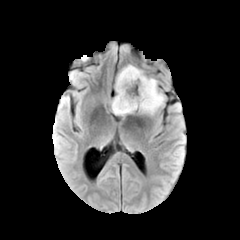
FLAIR magnetic resonance.
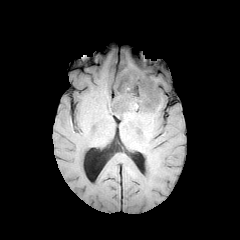
T1-weighted MR image of the same slice.
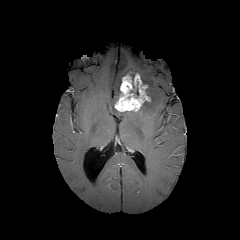
Post-contrast T1-weighted MRI of the same slice.
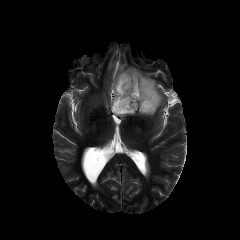
T2-weighted MR image.
Head. Image size 240x240.
3 non-enhancing tumor core regions appear at 137,75,153,113; 130,84,139,95; 111,77,128,115. The edema is at 116,65,165,115. The enhancing tumor lies within 114,73,150,112.